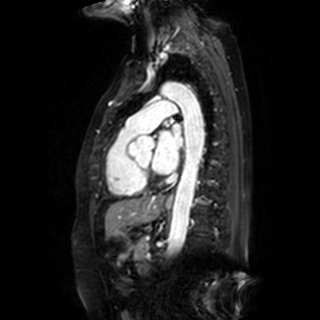

320x320 px. MR image. Left atrium: left=152, top=124, right=182, bottom=174.